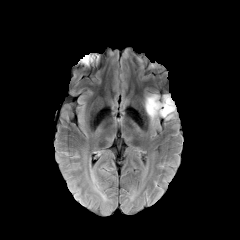
FLAIR MR.
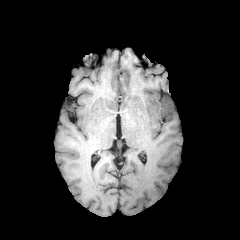
T1-weighted magnetic resonance of the same slice.
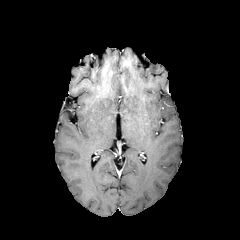
Post-contrast T1-weighted MR of the same slice.
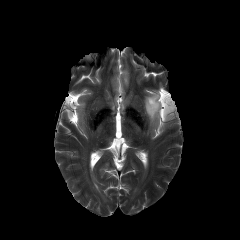
Same slice, T2-weighted magnetic resonance.
Edema at bbox(144, 93, 175, 126).
Non-enhancing tumor core at bbox(160, 100, 172, 115).